Field of view 37x52 mm; Hippocampus; Slice 29 of 34; MRI slice
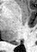 Posterior hippocampus: bounding box x1=12, y1=41, x2=17, y2=42.